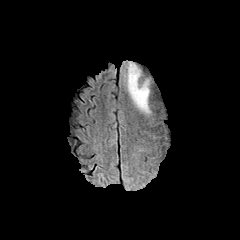
FLAIR MR.
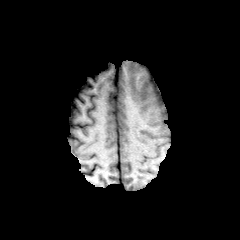
Same slice, T1-weighted magnetic resonance.
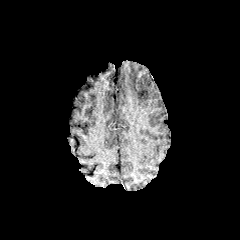
Post-contrast T1-weighted MR.
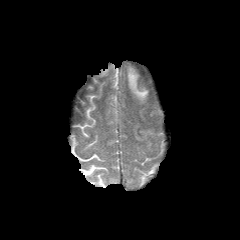
Same slice, T2-weighted MRI.
Image size 240x240
edema: rect(128, 64, 149, 109)